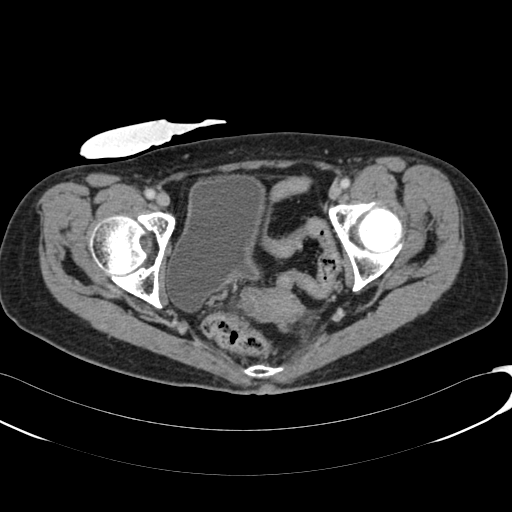 Image size 512x512; CT; Pelvis

The urinary bladder is bounded by x1=164, y1=174, x2=266, y2=312.